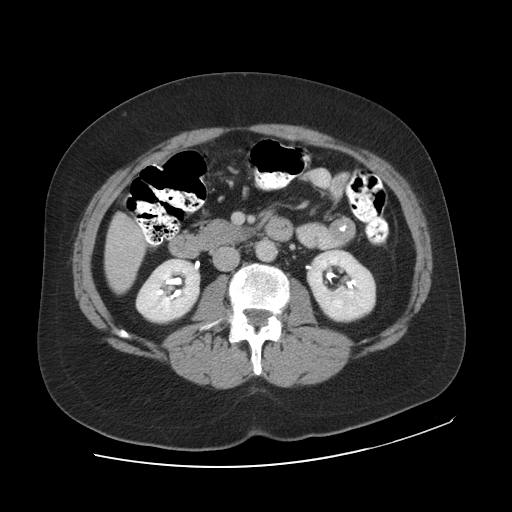
512x512 px, Computed tomography, Liver

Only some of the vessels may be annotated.
hepatic vessel: x1=130, y1=236, x2=132, y2=238